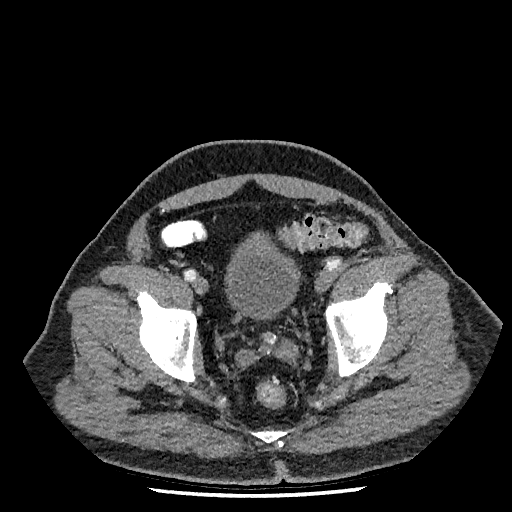 Computed tomography
urinary_bladder:
  - <box>224,229,302,321</box>